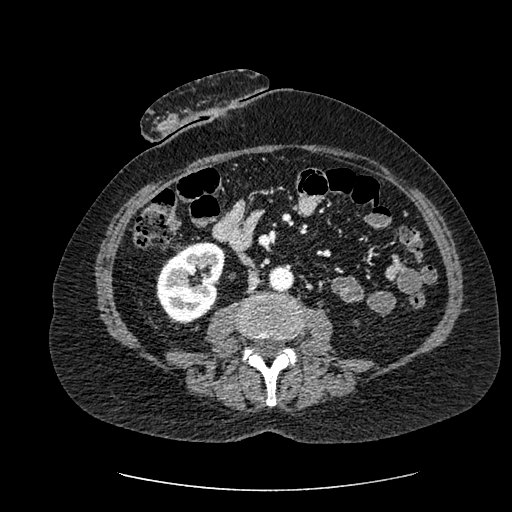 CT image, Abdomen, 512x512
• kidney: x1=157 y1=243 x2=224 y2=322